FLAIR MRI.
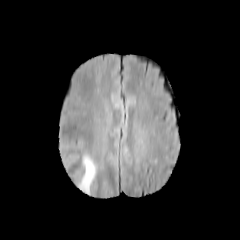
T1-weighted magnetic resonance.
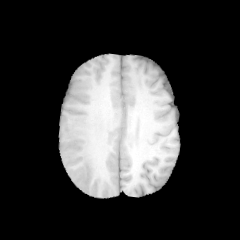
Post-contrast T1-weighted MR.
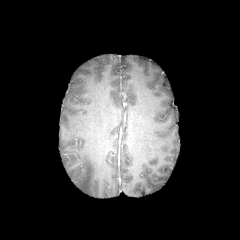
T2-weighted MRI.
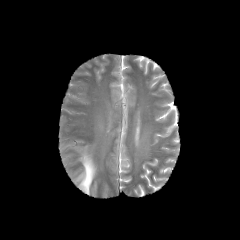
240x240 px. Head.
edema:
  - left=77, top=154, right=96, bottom=193